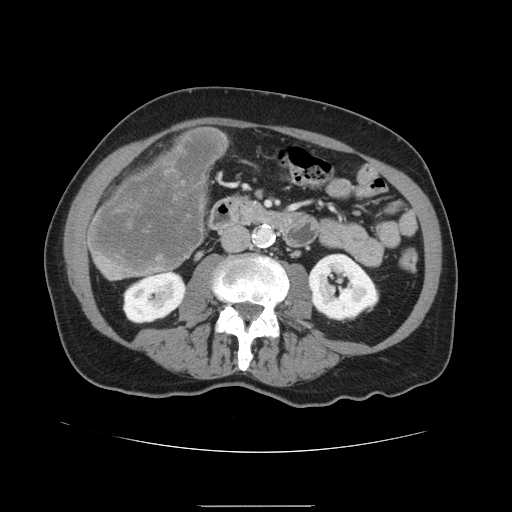 CT. Image size 512x512. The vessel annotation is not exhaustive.
• liver tumor: left=90, top=132, right=224, bottom=273